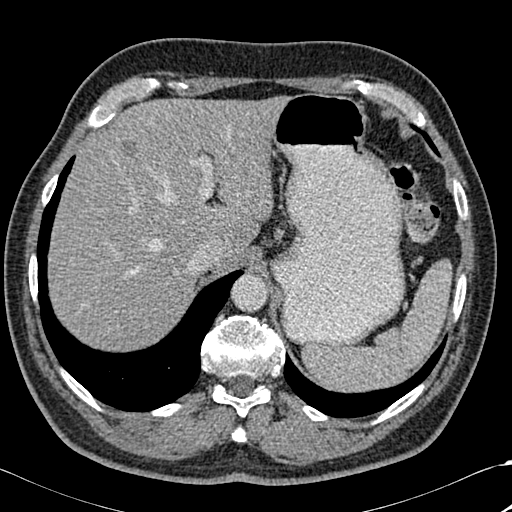

CT slice. Liver.
Liver — [48, 97, 282, 350], [218, 257, 236, 264].
Hepatic lesion — [122, 139, 138, 155].
Bone — [152, 404, 179, 416], [232, 428, 245, 441], [42, 176, 57, 203], [303, 406, 326, 420], [89, 101, 114, 127], [453, 276, 465, 317], [355, 81, 425, 125], [374, 385, 423, 422], [201, 316, 284, 416], [130, 79, 158, 96], [62, 370, 99, 409], [454, 181, 467, 217], [29, 256, 37, 299].
Lung — [411, 125, 438, 155], [37, 156, 243, 411], [431, 206, 438, 216], [284, 336, 446, 417].